CT slice. Liver. Slice 109/151.
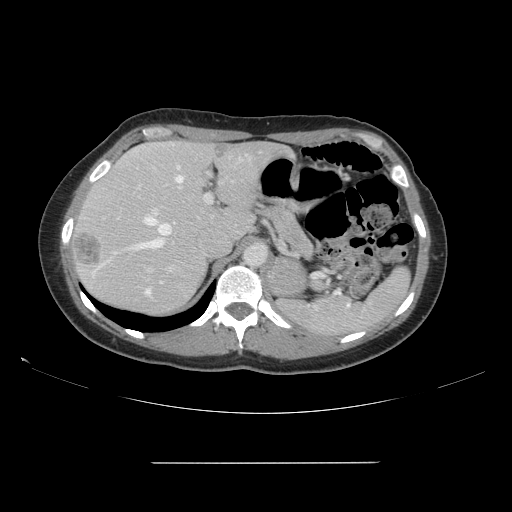 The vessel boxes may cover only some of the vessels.
15 hepatic vessel regions appear at 146,289,150,295; 96,260,109,269; 173,222,174,223; 245,154,246,156; 175,175,183,182; 160,281,162,282; 147,269,151,271; 204,194,211,203; 138,185,140,187; 177,166,179,168; 237,158,242,162; 169,267,172,269; 91,270,95,275; 113,252,116,255; 132,208,171,248. 2 liver tumor regions are located at 216,145,228,156; 73,230,102,267.